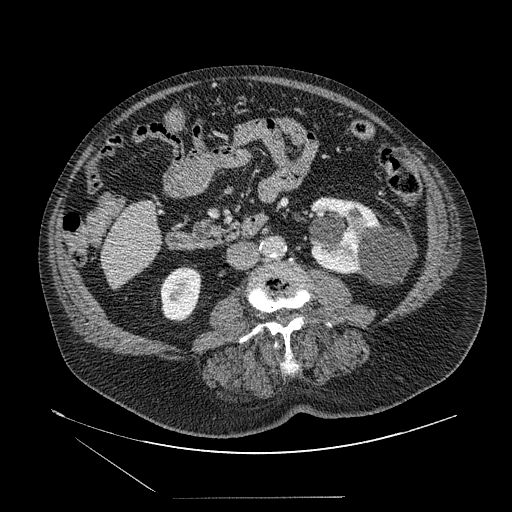
CT image; 512x512 px

{
  "pancreas": [
    "x1=190 y1=219 x2=221 y2=243"
  ]
}